Slice 487/826; CT slice
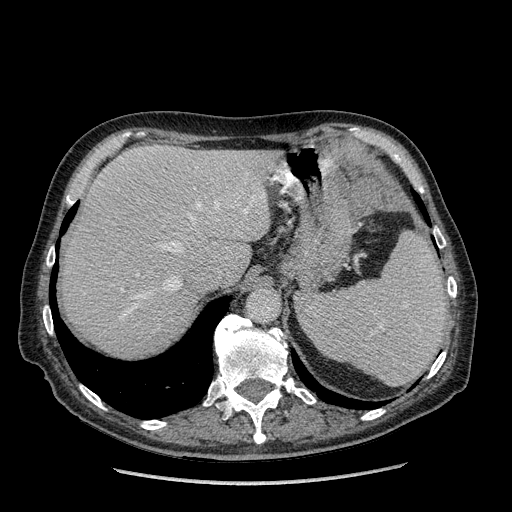

Liver — [x1=63, y1=145, x2=278, y2=359].